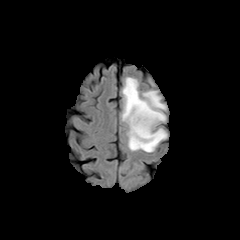
FLAIR MR image.
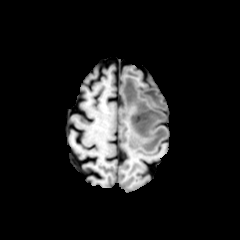
Same slice, T1-weighted MR.
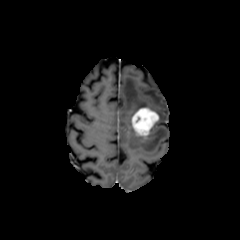
Post-contrast T1-weighted MR image.
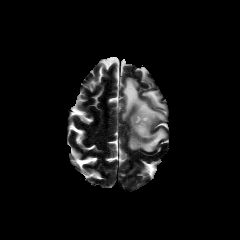
T2-weighted MR image of the same slice.
240x240, Brain
Segmented structures:
* enhancing tumor: [131,107,159,138]
* edema: [121,77,166,152]